Abdomen, CT slice, Slice index 21, 512x512 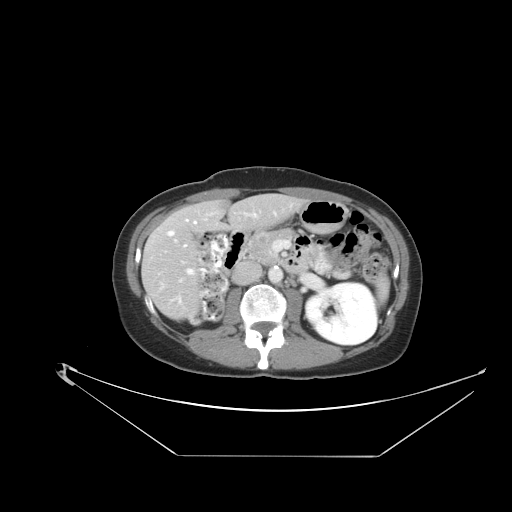
Segmented structures:
• pancreas: [x1=242, y1=228, x2=293, y2=265]
• pancreatic tumor: [x1=256, y1=232, x2=269, y2=245]